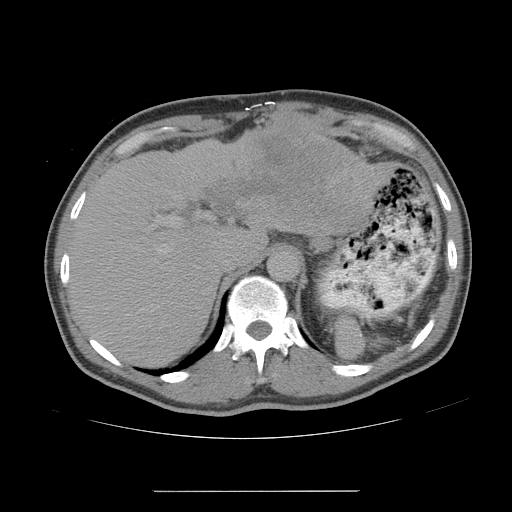
CT image

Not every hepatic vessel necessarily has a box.
The liver tumor lies within bbox(205, 114, 376, 233). 9 hepatic vessel regions are bounded by bbox(197, 274, 198, 275); bbox(151, 224, 156, 228); bbox(195, 210, 212, 219); bbox(229, 217, 233, 221); bbox(369, 202, 372, 211); bbox(194, 266, 199, 268); bbox(167, 190, 182, 198); bbox(155, 214, 180, 227); bbox(157, 244, 168, 253).